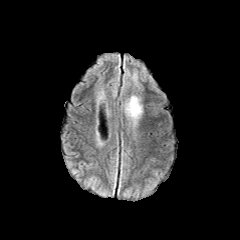
FLAIR MR image.
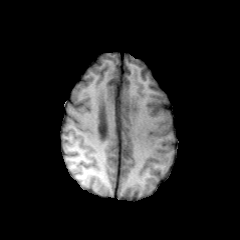
T1-weighted MR image.
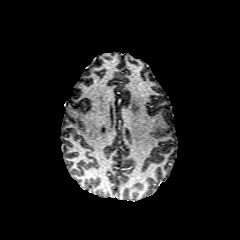
Post-contrast T1-weighted MRI of the same slice.
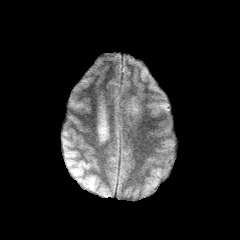
Same slice, T2-weighted magnetic resonance.
Head
Edema: bbox(125, 96, 141, 119).